Field of view 373x373 mm. Slice index 336. CT. 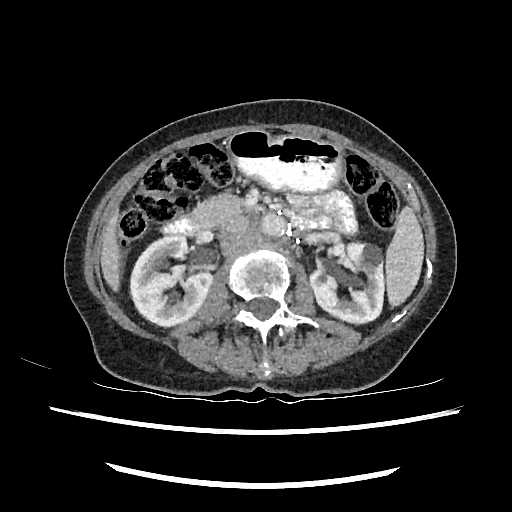 {
  "kidney": [
    "<bbox>310, 244, 383, 322</bbox>",
    "<bbox>131, 236, 211, 325</bbox>"
  ],
  "liver": [
    "<bbox>101, 213, 118, 288</bbox>"
  ]
}